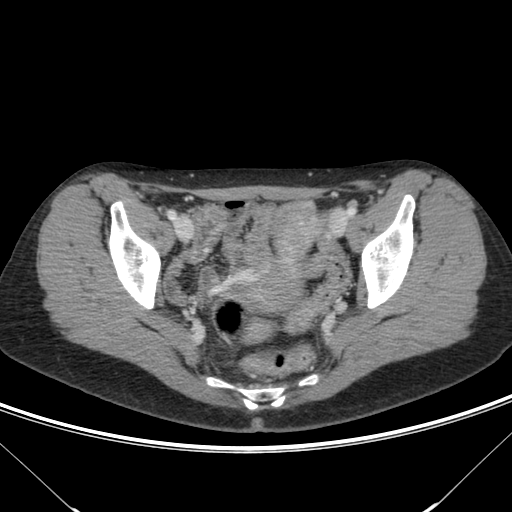

Computed tomography.
* colon tumor: (245, 322, 271, 344), (287, 308, 314, 333)